FLAIR MR image.
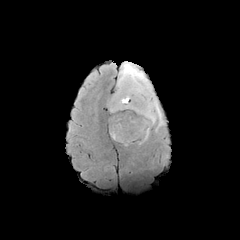
T1-weighted magnetic resonance.
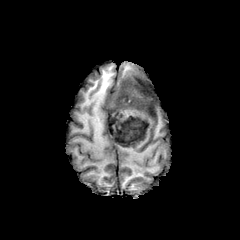
Post-contrast T1-weighted magnetic resonance.
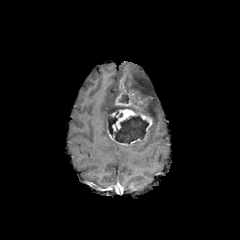
T2-weighted MR image.
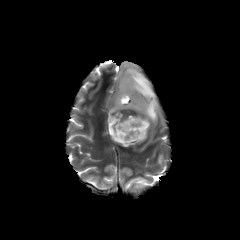
Brain
Enhancing tumor = left=112, top=109, right=152, bottom=133; left=119, top=74, right=125, bottom=89; left=115, top=92, right=139, bottom=108; left=115, top=138, right=141, bottom=146.
Edema = left=117, top=61, right=163, bottom=125.
Non-enhancing tumor core = left=108, top=73, right=151, bottom=144.